CT scan slice. Slice index 147. Image size 512x512. 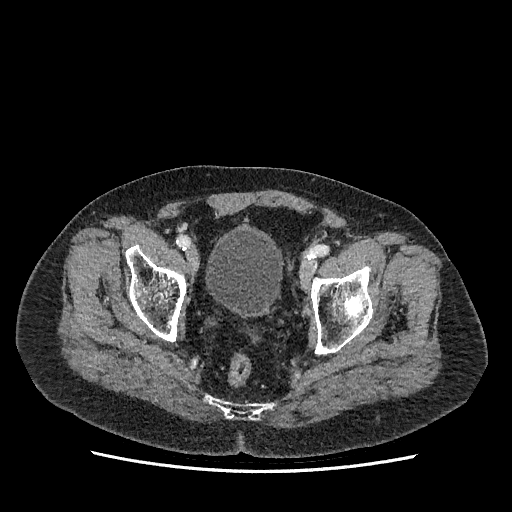

Segmented structures:
• urinary bladder: [x1=205, y1=230, x2=282, y2=314]